Computed tomography. Liver.

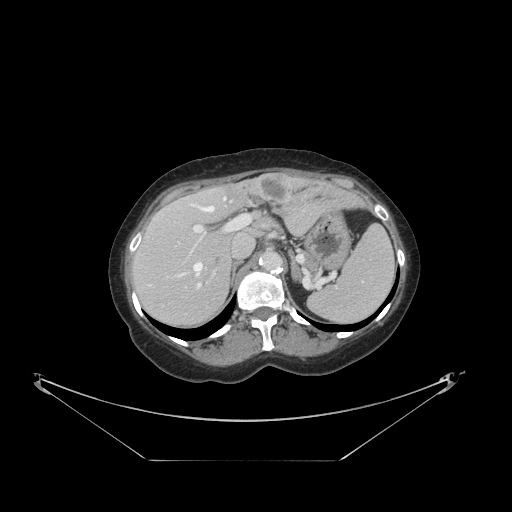

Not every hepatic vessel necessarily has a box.
8 hepatic vessel regions are located at bbox=[233, 244, 253, 256]; bbox=[224, 197, 225, 199]; bbox=[193, 262, 202, 275]; bbox=[176, 274, 183, 276]; bbox=[193, 225, 204, 233]; bbox=[197, 283, 199, 288]; bbox=[224, 214, 251, 231]; bbox=[189, 204, 213, 211]. The liver tumor is at bbox=[258, 173, 292, 202].